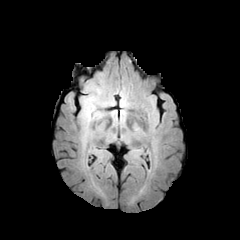
FLAIR MR.
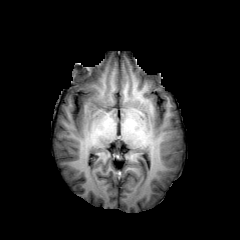
T1-weighted MRI.
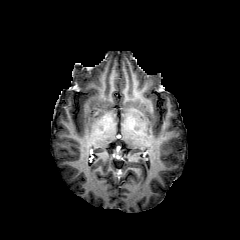
Post-contrast T1-weighted MR.
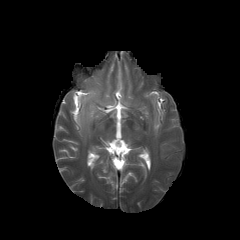
T2-weighted MR image of the same slice.
Brain; Image size 240x240
2 edema regions are located at x1=78, y1=87, x2=105, y2=127; x1=120, y1=92, x2=131, y2=114.